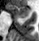 MR image | Image size 39x41 | Hippocampus

The anterior hippocampus is located at <box>12,5,29,17</box>.